Liver. Slice 662 of 908. CT image.
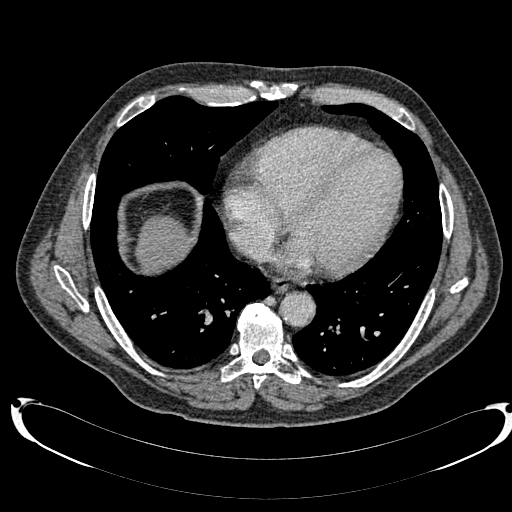

Liver: bounding box x1=135, y1=216, x2=189, y2=271.